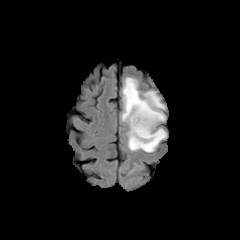
FLAIR magnetic resonance.
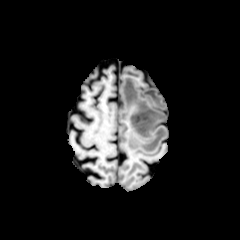
T1-weighted MR image.
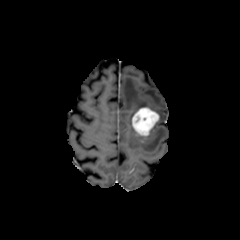
Post-contrast T1-weighted MRI.
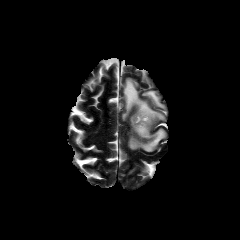
T2-weighted magnetic resonance.
240x240, Brain
Edema at l=121, t=77, r=166, b=152.
Enhancing tumor at l=131, t=107, r=159, b=137.